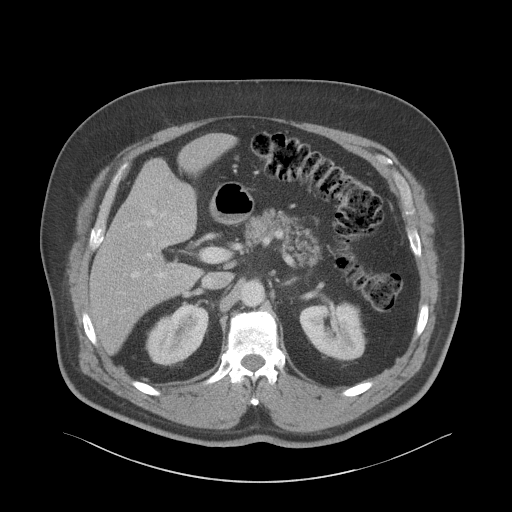

CT

The liver is located at box=[91, 135, 229, 347]. 2 kidney regions are located at box=[148, 306, 207, 363]; box=[300, 304, 363, 359].